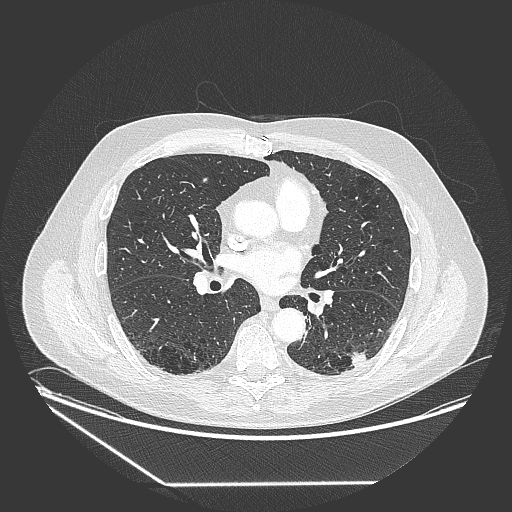 Image size 512x512, CT slice, Thorax
Lung tumor = [351,352,366,367].